FLAIR MRI.
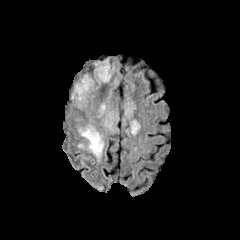
T1-weighted MR image.
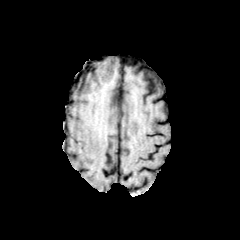
Post-contrast T1-weighted MRI.
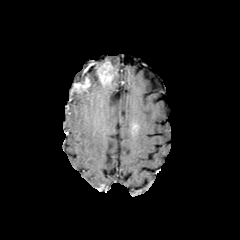
T2-weighted MR.
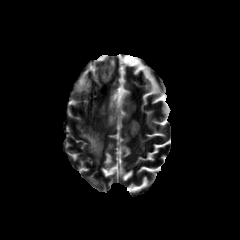
240x240. Head.
enhancing tumor: [x1=75, y1=77, x2=89, y2=91] | edema: [x1=78, y1=74, x2=93, y2=83], [x1=79, y1=128, x2=103, y2=158]